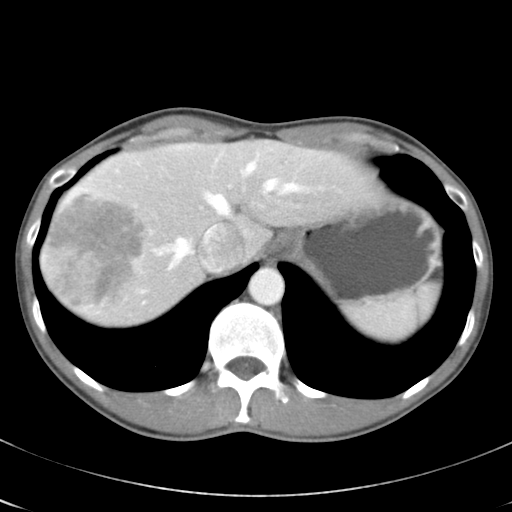
Computed tomography. 512x512 px. Abdomen.
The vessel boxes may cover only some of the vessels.
The liver tumor lies within bbox(42, 190, 150, 309). 7 hepatic vessel regions are bounded by bbox(279, 183, 298, 193); bbox(208, 230, 210, 233); bbox(242, 163, 255, 174); bbox(206, 194, 229, 214); bbox(141, 290, 145, 291); bbox(155, 238, 193, 267); bbox(265, 179, 276, 189).